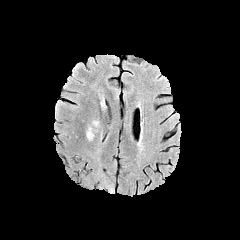
FLAIR magnetic resonance.
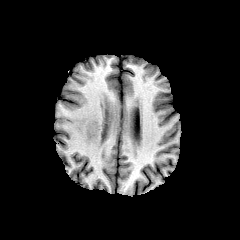
Same slice, T1-weighted magnetic resonance.
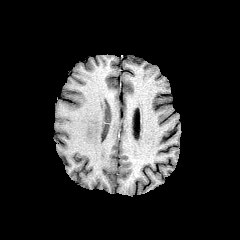
Post-contrast T1-weighted MR of the same slice.
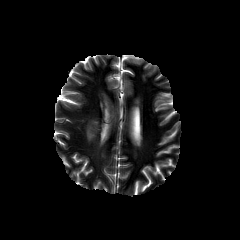
T2-weighted MRI of the same slice.
edema: rect(86, 126, 94, 140)